Liver | CT scan slice | Slice 88/94 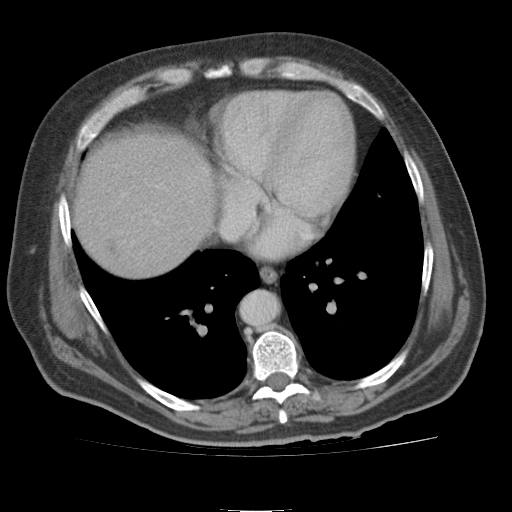
Liver = bbox(78, 125, 219, 277).
Liver lesion = bbox(107, 245, 115, 253).